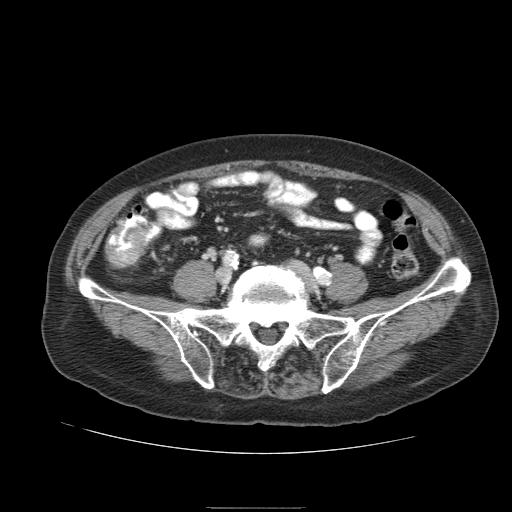
CT slice.

The colon tumor lies within {"x1": 105, "y1": 218, "x2": 152, "y2": 268}.